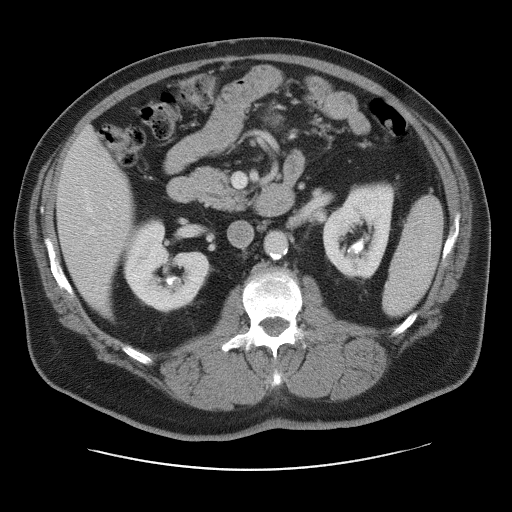
CT image, Image size 512x512

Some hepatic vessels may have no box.
Annotated regions:
• hepatic vessel: [85, 204, 92, 212], [104, 224, 110, 227], [233, 175, 245, 186], [89, 227, 94, 232]